CT slice. Image width 440 mm. Liver.

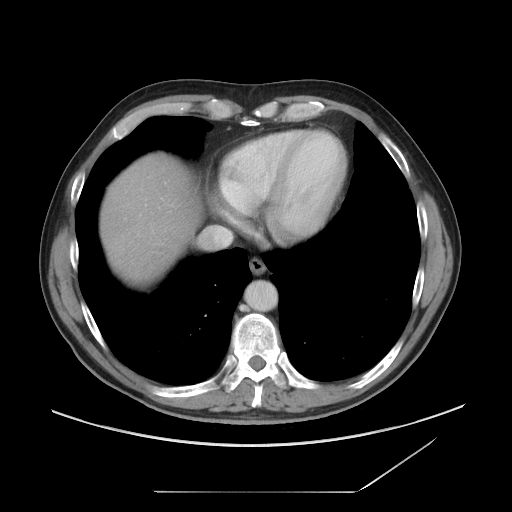
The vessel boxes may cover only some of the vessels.
hepatic_vessel:
  - <bbox>210, 228, 226, 236</bbox>